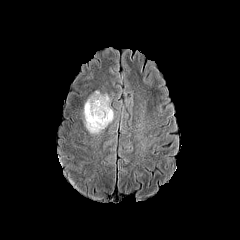
FLAIR MR.
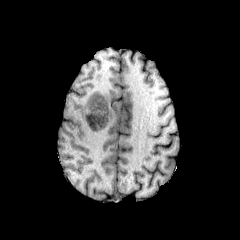
Same slice, T1-weighted magnetic resonance.
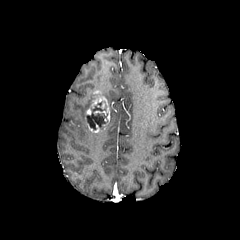
Post-contrast T1-weighted MR image.
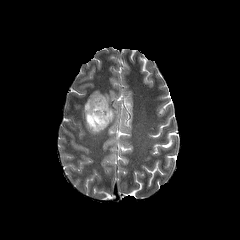
T2-weighted magnetic resonance.
Image size 240x240
Enhancing tumor at (left=87, top=124, right=101, bottom=132), (left=92, top=90, right=109, bottom=121).
Edema at (left=83, top=95, right=92, bottom=116).
Non-enhancing tumor core at (left=85, top=97, right=108, bottom=130).